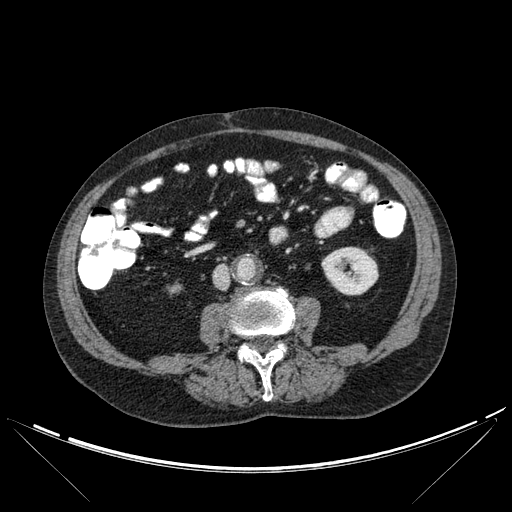
CT scan slice
Kidney at [322, 247, 378, 294].
Bone at [230, 288, 294, 336], [238, 343, 285, 400].